Abdomen. CT scan slice. 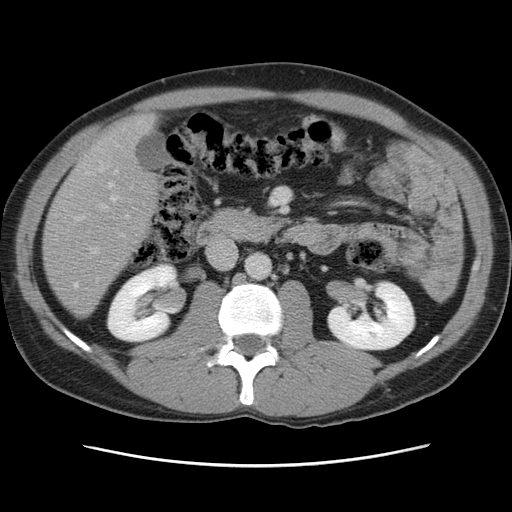
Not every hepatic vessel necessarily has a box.
10 hepatic vessel regions are bounded by 126 215 129 218, 89 248 98 253, 139 120 143 123, 74 283 78 287, 102 204 106 208, 75 217 84 220, 111 196 119 201, 121 234 124 236, 99 163 103 171, 109 183 113 187.